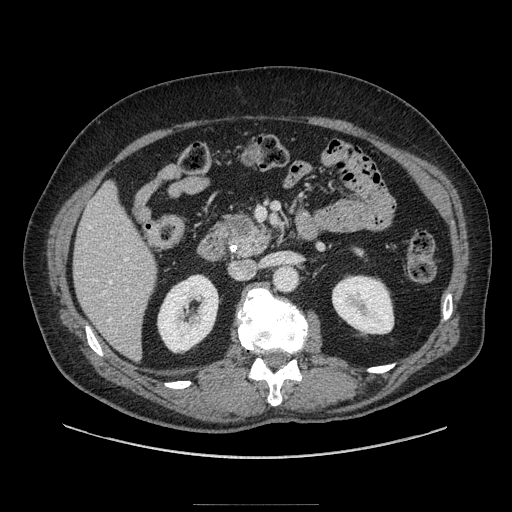
CT slice | Abdomen
Pancreas at box=[353, 248, 362, 255]; box=[222, 214, 270, 256].
Pancreatic tumor at box=[230, 215, 251, 236].